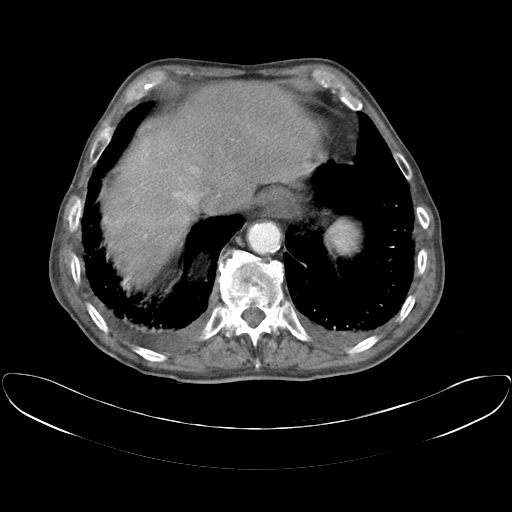

CT slice. Image size 512x512. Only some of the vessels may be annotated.
<segmentation>
  <hepatic_vessel><box>143,235,146,239</box>, <box>191,167,197,171</box>, <box>174,177,202,207</box></hepatic_vessel>
</segmentation>